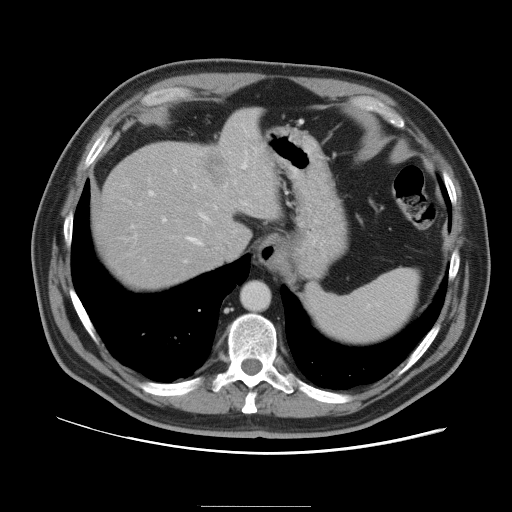 512x512 px | CT
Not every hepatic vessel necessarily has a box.
Annotated regions:
- hepatic vessel (most prominent 15 of 18): [x1=186, y1=236, x2=202, y2=244], [x1=193, y1=160, x2=195, y2=162], [x1=234, y1=181, x2=236, y2=183], [x1=149, y1=191, x2=153, y2=195], [x1=200, y1=213, x2=208, y2=220], [x1=241, y1=151, x2=248, y2=167], [x1=223, y1=184, x2=227, y2=187], [x1=257, y1=191, x2=260, y2=194], [x1=148, y1=178, x2=149, y2=181], [x1=131, y1=226, x2=134, y2=227], [x1=194, y1=185, x2=196, y2=189], [x1=134, y1=234, x2=136, y2=241], [x1=162, y1=218, x2=165, y2=221], [x1=214, y1=205, x2=216, y2=208], [x1=173, y1=169, x2=176, y2=172]
- liver tumor: [x1=205, y1=150, x2=228, y2=186]